CT scan slice.
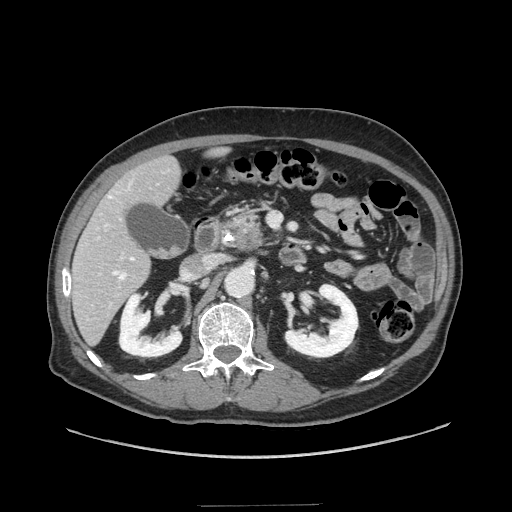
• pancreatic tumor: box(230, 223, 260, 247)
• pancreas: box(224, 214, 260, 233); box(235, 234, 262, 249)